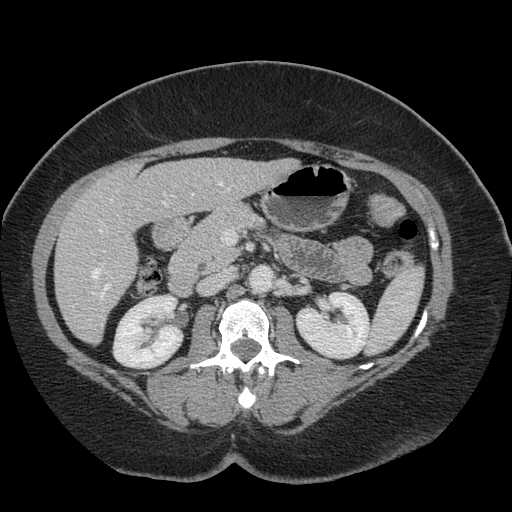 CT. Liver.

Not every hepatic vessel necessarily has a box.
- hepatic vessel: box(100, 227, 106, 231); box(163, 201, 168, 204); box(100, 284, 110, 300); box(227, 188, 230, 190); box(92, 264, 104, 279); box(218, 182, 222, 185); box(99, 222, 102, 224); box(117, 190, 118, 192)